240x240; Brain
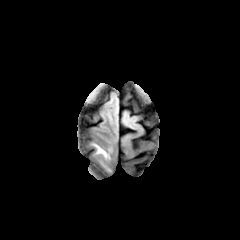
FLAIR magnetic resonance.
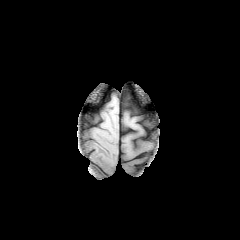
T1-weighted MR image of the same slice.
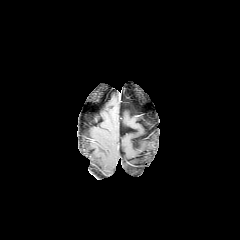
Post-contrast T1-weighted MR image of the same slice.
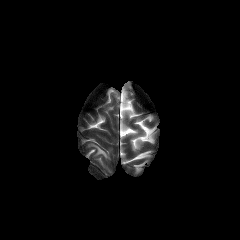
T2-weighted MR image of the same slice.
{"edema": ["92:143:110:160"]}